Abdomen. CT image.

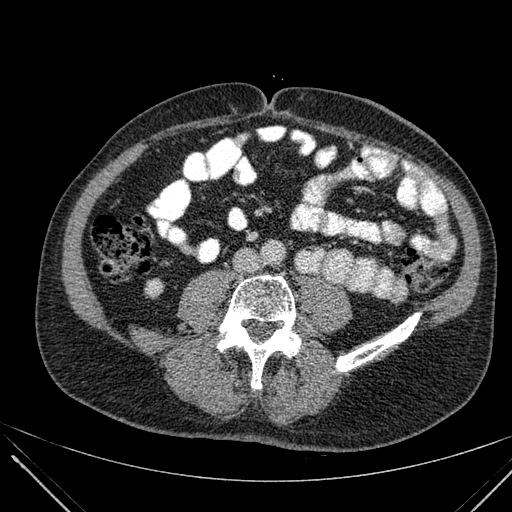

The kidney is located at [x1=146, y1=280, x2=162, y2=296].